Head, 240x240
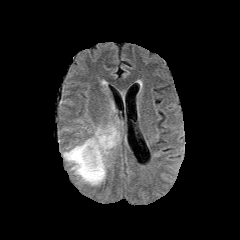
FLAIR MR image.
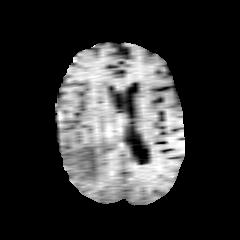
T1-weighted MR of the same slice.
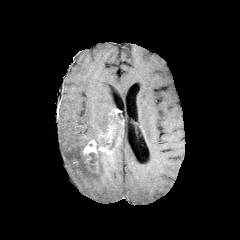
Post-contrast T1-weighted MR.
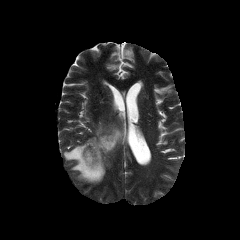
Same slice, T2-weighted MRI.
{
  "enhancing_tumor": [
    "x1=83 y1=140 x2=110 y2=154"
  ],
  "non-enhancing_tumor_core": [
    "x1=102 y1=139 x2=112 y2=148",
    "x1=86 y1=152 x2=98 y2=172"
  ],
  "edema": [
    "x1=63 y1=125 x2=119 y2=185"
  ]
}